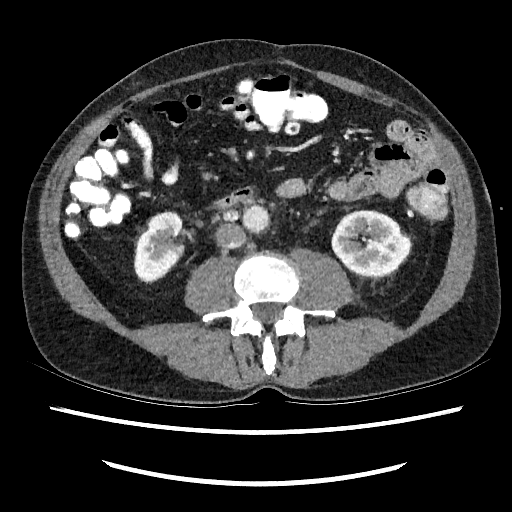
Abdomen; CT slice
2 kidney regions are bounded by box=[135, 213, 182, 280]; box=[332, 211, 409, 275].